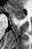

MRI slice

anterior_hippocampus:
  - rect(10, 7, 24, 19)